FLAIR MRI.
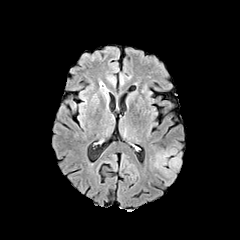
T1-weighted MRI.
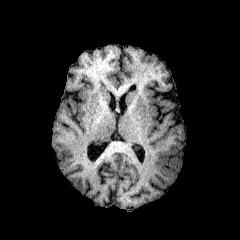
Post-contrast T1-weighted MR image.
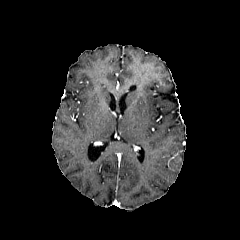
T2-weighted MR.
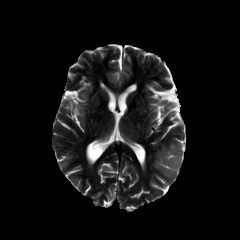
Head
The non-enhancing tumor core lies within box(163, 144, 182, 164). 2 edema regions are bounded by box(169, 158, 181, 170); box(148, 149, 175, 184).